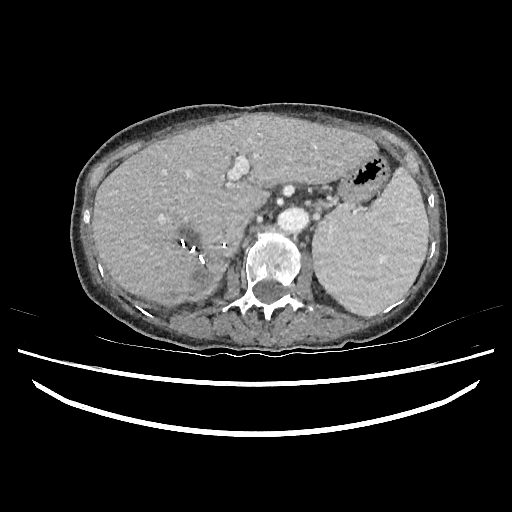 CT scan slice.
Annotated regions:
- focal liver lesion: box=[185, 233, 197, 243]
- liver: box=[93, 114, 375, 304]